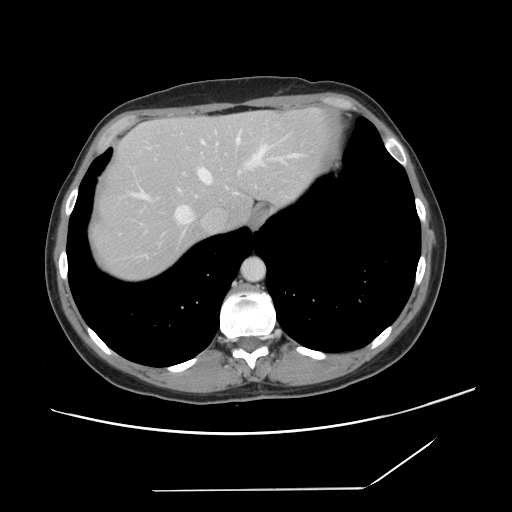
Abdomen. CT image.
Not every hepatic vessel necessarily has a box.
hepatic_vessel:
  - <bbox>202, 140, 204, 143</bbox>
  - <bbox>130, 188, 147, 198</bbox>
  - <bbox>236, 135, 240, 142</bbox>
  - <bbox>279, 158, 284, 163</bbox>
  - <bbox>198, 168, 211, 183</bbox>
  - <bbox>246, 146, 268, 169</bbox>
  - <bbox>217, 142, 218, 144</bbox>
  - <bbox>290, 154, 299, 157</bbox>
  - <bbox>175, 206, 192, 223</bbox>
  - <bbox>239, 170, 241, 172</bbox>
  - <bbox>178, 188, 179, 190</bbox>
  - <bbox>240, 130, 241, 131</bbox>